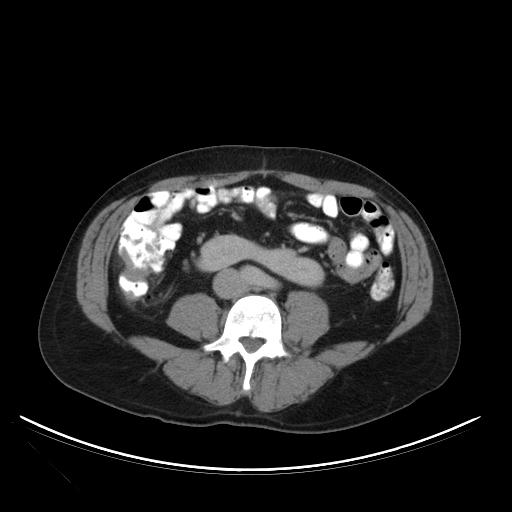 Computed tomography. 512x512.
The colon tumor appears at (121,249,151,281).